Slice index 410; 512x512 px; Field of view 400x400 mm; CT image
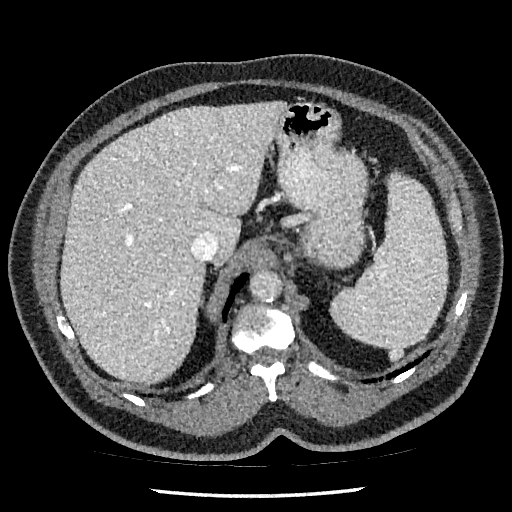
Annotated regions:
• liver: left=60, top=101, right=283, bottom=382